Medial temporal lobe | MR image

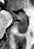
Posterior hippocampus — (15, 20, 27, 33).
Anterior hippocampus — (10, 12, 26, 20).